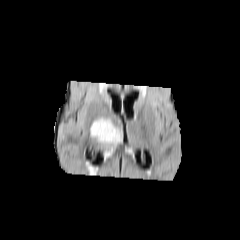
FLAIR magnetic resonance.
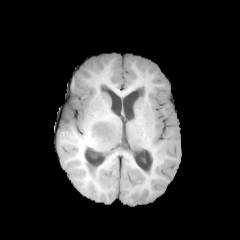
T1-weighted MRI.
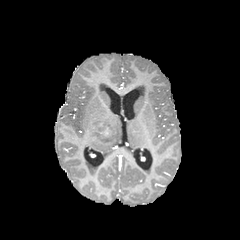
Same slice, post-contrast T1-weighted MR image.
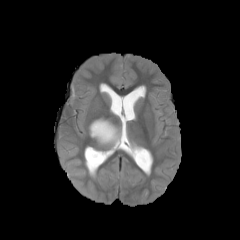
T2-weighted MR image.
Head
The enhancing tumor is at 96, 122, 112, 138. The edema lies within 89, 117, 120, 147.